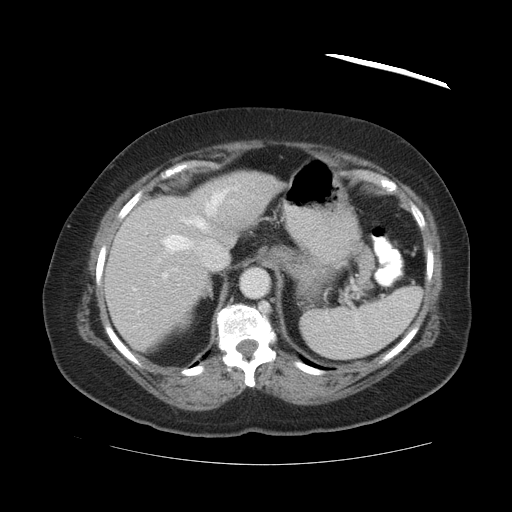 Image size 512x512, CT slice, Liver
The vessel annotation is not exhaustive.
<segmentation>
  <hepatic_vessel>(x1=133, y1=288, x2=135, y2=289), (x1=205, y1=190, x2=227, y2=215), (x1=163, y1=273, x2=166, y2=277), (x1=196, y1=216, x2=205, y2=228), (x1=203, y1=231, x2=210, y2=232), (x1=165, y1=235, x2=226, y2=269)</hepatic_vessel>
</segmentation>